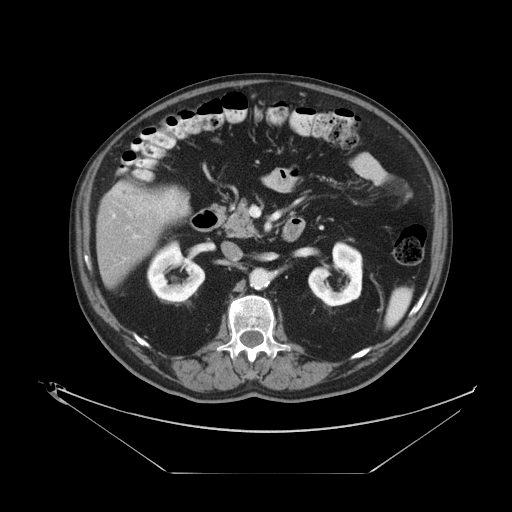

Liver; CT scan slice

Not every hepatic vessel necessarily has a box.
Annotated regions:
* liver tumor: region(166, 190, 186, 209)
* hepatic vessel: region(135, 207, 138, 208); region(163, 199, 173, 207); region(159, 203, 162, 215); region(112, 213, 114, 216); region(139, 197, 141, 200); region(112, 186, 122, 194)